Image size 42x51; MR image 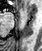

<segmentation>
  <anterior_hippocampus>rect(22, 7, 24, 10)</anterior_hippocampus>
</segmentation>